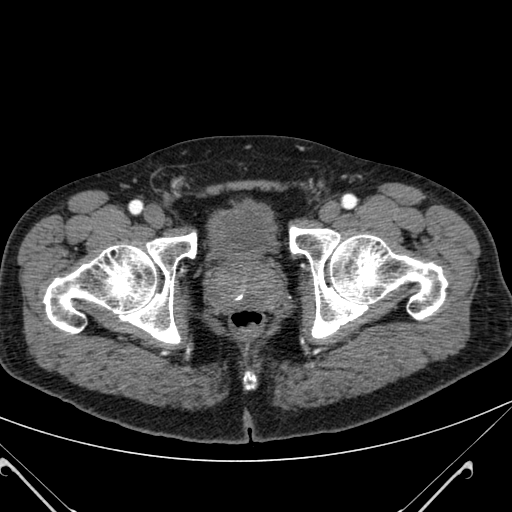 Lower abdomen; CT
<segmentation>
  <urinary_bladder>box=[209, 198, 277, 264]</urinary_bladder>
</segmentation>